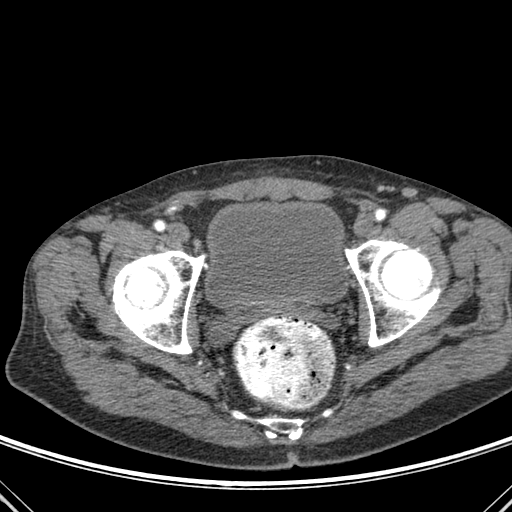
Pelvis, Computed tomography, 512x512
Urinary bladder = box(241, 304, 259, 313); box(207, 200, 349, 304).
Bone = box(233, 411, 248, 418); box(345, 239, 440, 347); box(265, 431, 276, 438); box(113, 250, 206, 354); box(256, 418, 304, 439).